Hippocampus; Field of view 36 mm wide, 1.00 mm slice spacing; MR
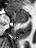

anterior_hippocampus:
  - box=[7, 9, 28, 22]
posterior_hippocampus:
  - box=[19, 22, 24, 23]